CT; 512x512 px; Field of view 435 mm wide, 2.50 mm slice spacing

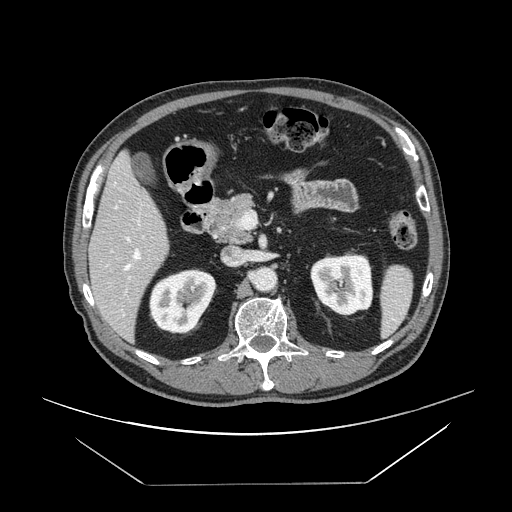
The pancreas is bounded by bbox(208, 194, 254, 245).